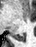
MRI slice | Medial temporal lobe
posterior hippocampus: [12, 34, 25, 40]